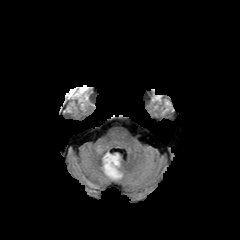
FLAIR MRI.
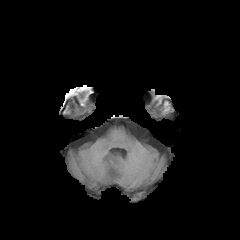
T1-weighted magnetic resonance.
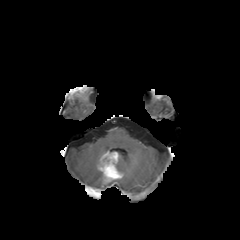
Post-contrast T1-weighted magnetic resonance of the same slice.
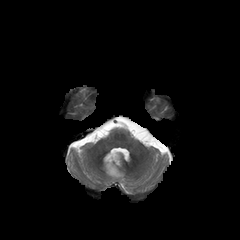
T2-weighted MRI.
Brain | Image size 240x240
enhancing_tumor:
  - box=[104, 163, 113, 174]
non-enhancing_tumor_core:
  - box=[100, 152, 120, 178]
edema:
  - box=[115, 155, 121, 176]